CT, Abdomen

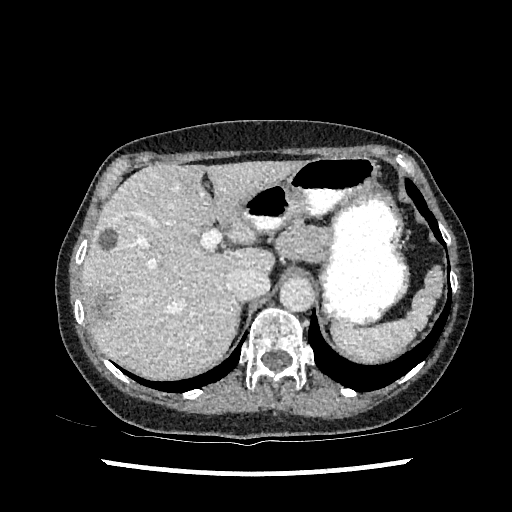

<segmentation>
  <liver>83:161:297:377</liver>
  <focal_liver_lesion>98:228:117:249, 85:285:116:326</focal_liver_lesion>
</segmentation>